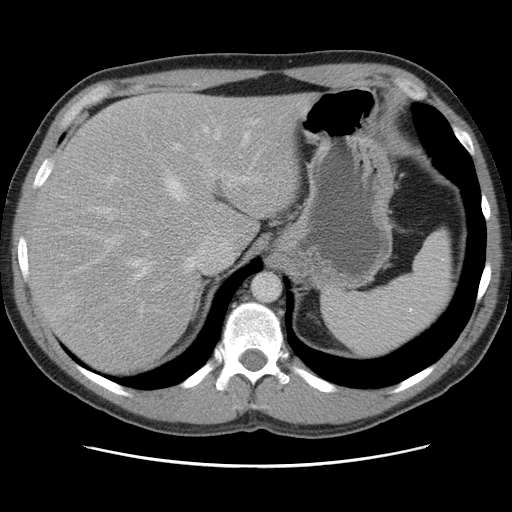 CT slice
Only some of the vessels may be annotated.
Most prominent 15 of 22 hepatic vessel regions at (x1=139, y1=305, x2=143, y2=312), (x1=215, y1=129, x2=220, y2=139), (x1=128, y1=259, x2=150, y2=279), (x1=173, y1=144, x2=181, y2=150), (x1=249, y1=119, x2=259, y2=124), (x1=106, y1=235, x2=119, y2=252), (x1=142, y1=231, x2=148, y2=235), (x1=209, y1=171, x2=216, y2=179), (x1=106, y1=175, x2=117, y2=186), (x1=242, y1=133, x2=249, y2=146), (x1=89, y1=207, x2=116, y2=220), (x1=228, y1=176, x2=248, y2=186), (x1=163, y1=175, x2=186, y2=200), (x1=157, y1=284, x2=163, y2=289), (x1=187, y1=265, x2=191, y2=271).
Liver tumor at (x1=47, y1=293, x2=77, y2=323).